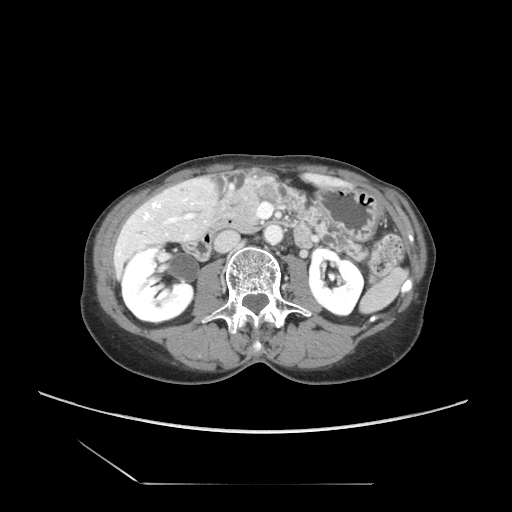 Computed tomography
Pancreas = l=264, t=181, r=368, b=259.
Pancreatic tumor = l=260, t=184, r=278, b=200.